CT; Liver; 512x512 px

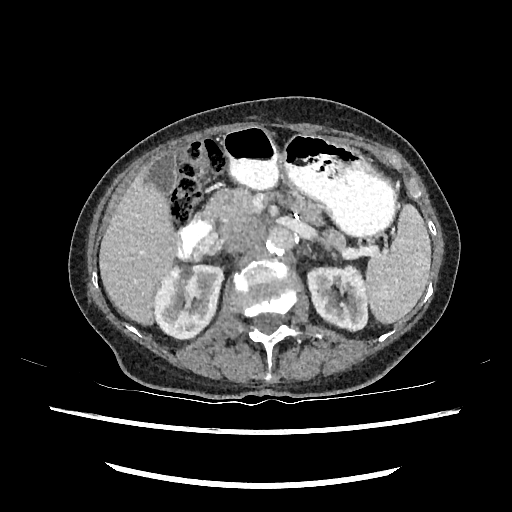
2 kidney regions are located at bbox(155, 266, 222, 338); bbox(308, 267, 367, 328). The liver appears at bbox(100, 171, 177, 322).